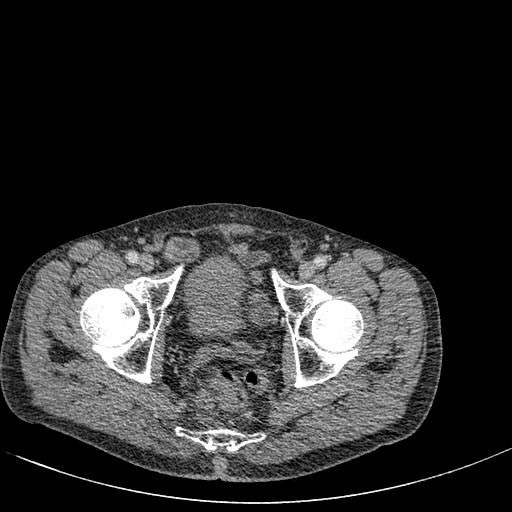

Computed tomography, 512x512

The urinary bladder lies within 176 249 251 342.